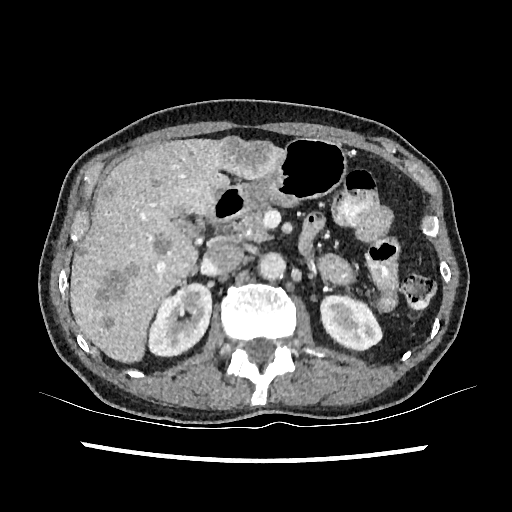 CT image. Liver.
The liver is located at 70,140,283,361. 2 kidney regions are bounded by 321,296,381,349; 149,284,211,357. 7 liver lesion regions appear at 215,187,222,196; 102,187,115,197; 103,317,114,329; 76,246,84,255; 153,232,171,254; 95,265,138,301; 220,138,273,167.